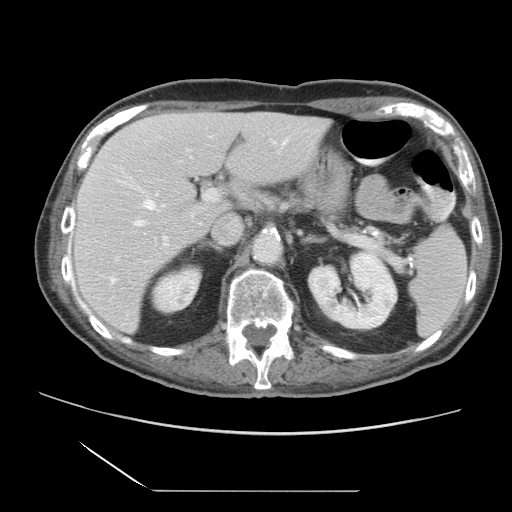
CT

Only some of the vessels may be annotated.
Segmented structures:
* hepatic vessel: box=[272, 141, 276, 143]; box=[191, 214, 193, 216]; box=[111, 278, 115, 283]; box=[282, 140, 287, 145]; box=[203, 189, 218, 201]; box=[154, 193, 157, 196]; box=[132, 219, 147, 226]; box=[187, 149, 189, 151]; box=[128, 177, 164, 211]